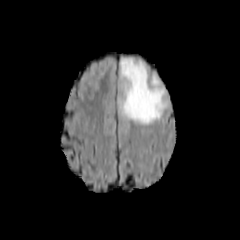
FLAIR magnetic resonance.
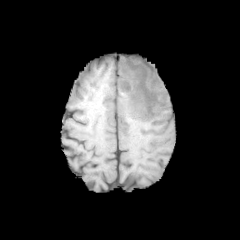
Same slice, T1-weighted MR.
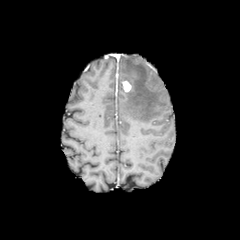
Post-contrast T1-weighted magnetic resonance of the same slice.
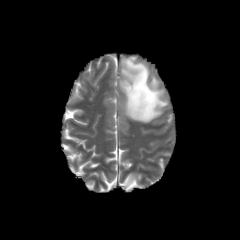
T2-weighted MR.
Head
The edema is bounded by 120:58:167:123. The enhancing tumor appears at 122:80:131:91.